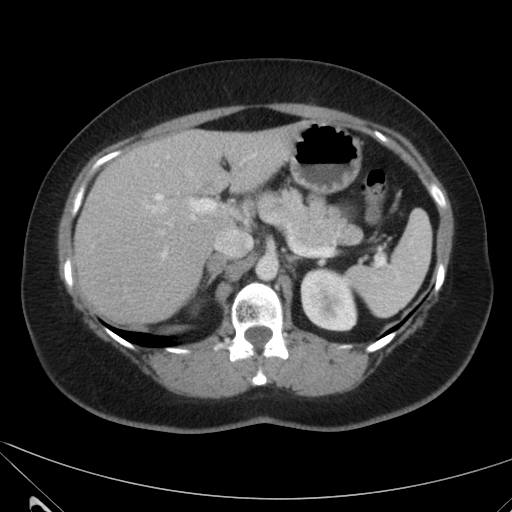
CT scan slice; Image size 512x512
{
  "liver": [
    "left=72, top=128, right=292, bottom=322",
    "left=242, top=203, right=250, bottom=217"
  ],
  "hepatic_lesion": [
    "left=202, top=180, right=216, bottom=189"
  ],
  "kidney": [
    "left=302, top=271, right=355, bottom=329"
  ]
}